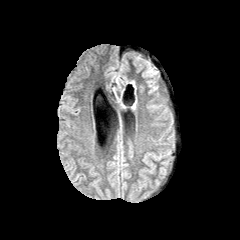
FLAIR MR image.
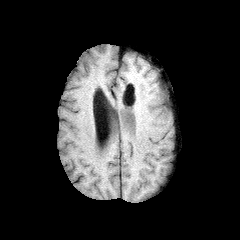
T1-weighted MRI.
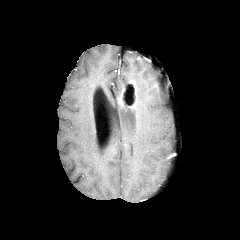
Post-contrast T1-weighted magnetic resonance.
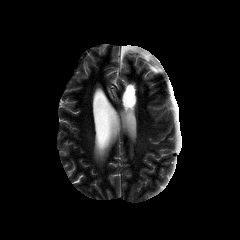
T2-weighted MR of the same slice.
Head.
Findings:
• edema: box=[145, 65, 153, 76]